Medial temporal lobe, MRI, Slice 25 of 38, 37x50 px 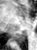 posterior_hippocampus:
  - 15:33:25:43